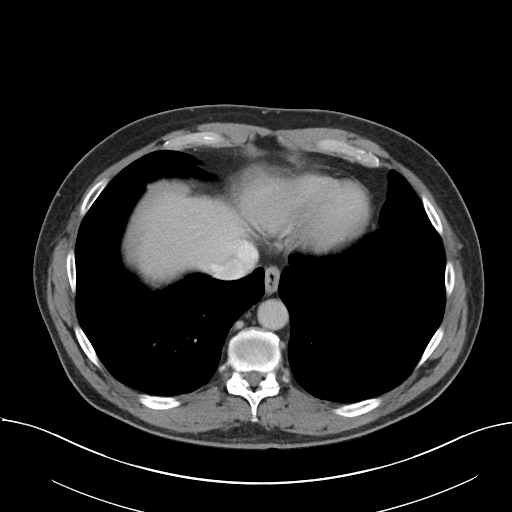 512x512; CT
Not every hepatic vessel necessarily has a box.
<segmentation>
  <hepatic_vessel>box=[227, 236, 232, 238]; box=[233, 226, 242, 235]; box=[234, 239, 244, 242]; box=[200, 263, 251, 278]</hepatic_vessel>
</segmentation>